FLAIR MRI.
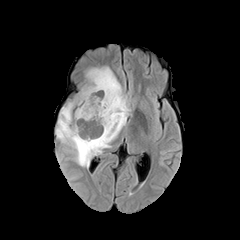
T1-weighted MRI.
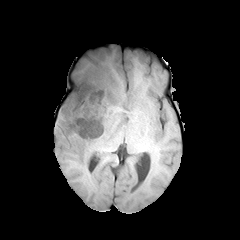
Post-contrast T1-weighted MRI.
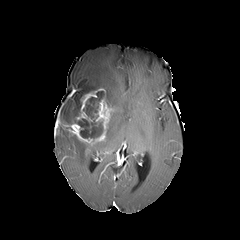
T2-weighted MR image.
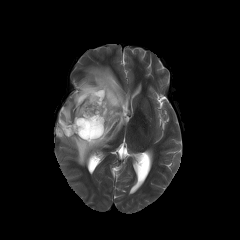
Head.
2 edema regions appear at x1=59, y1=99, x2=78, y2=123; x1=56, y1=66, x2=130, y2=168. The enhancing tumor is located at x1=66, y1=88, x2=111, y2=143. 4 non-enhancing tumor core regions are bounded by x1=83, y1=90, x2=113, y2=118; x1=72, y1=118, x2=101, y2=138; x1=75, y1=86, x2=98, y2=115; x1=58, y1=116, x2=70, y2=133.